512x512; Abdomen; Field of view 495 mm wide, 1.50 mm slice spacing; CT image
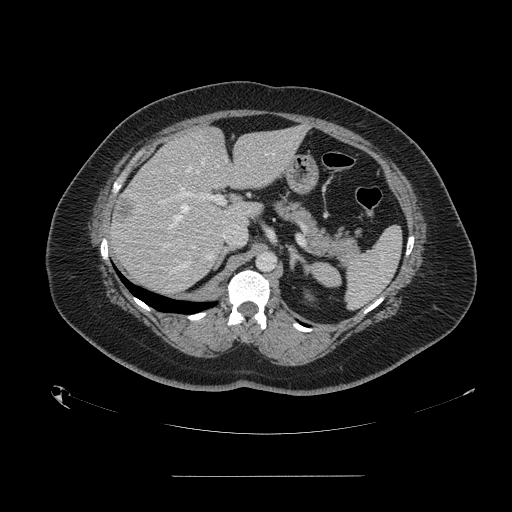
<segmentation>
  <spleen>(left=346, top=228, right=401, bottom=308), (left=310, top=263, right=341, bottom=287)</spleen>
</segmentation>